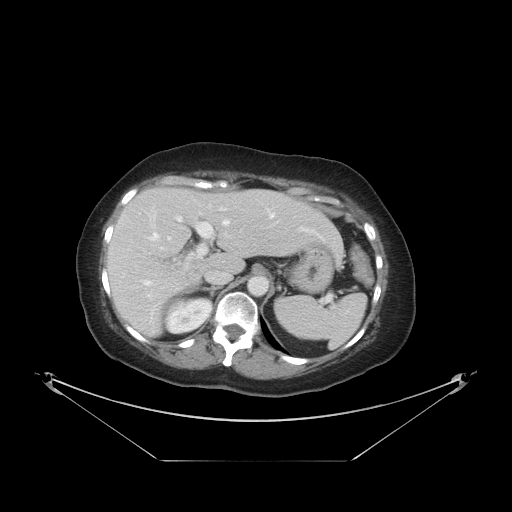
Computed tomography | Abdomen
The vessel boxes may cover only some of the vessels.
13 hepatic vessel regions are located at left=223, top=231, right=232, bottom=238; left=210, top=271, right=230, bottom=283; left=187, top=243, right=208, bottom=260; left=271, top=214, right=273, bottom=217; left=317, top=234, right=322, bottom=238; left=177, top=216, right=181, bottom=221; left=222, top=220, right=229, bottom=227; left=146, top=281, right=150, bottom=284; left=194, top=222, right=213, bottom=238; left=213, top=261, right=229, bottom=262; left=152, top=233, right=158, bottom=239; left=302, top=229, right=312, bottom=231; left=220, top=208, right=222, bottom=210. The liver tumor is bounded by left=160, top=253, right=180, bottom=271.